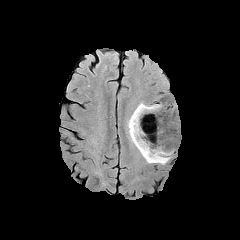
FLAIR MR.
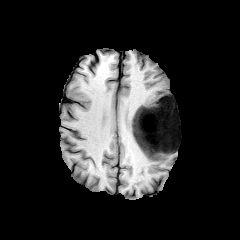
T1-weighted MR image.
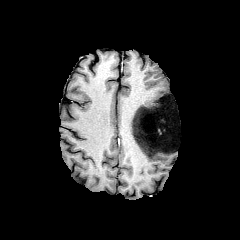
Same slice, post-contrast T1-weighted MR.
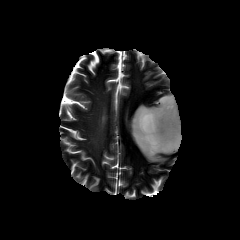
T2-weighted MRI of the same slice.
The edema appears at x1=126 y1=99 x2=175 y2=164. The non-enhancing tumor core is at x1=132 y1=102 x2=177 y2=155.